CT image | Abdomen | Slice index 20
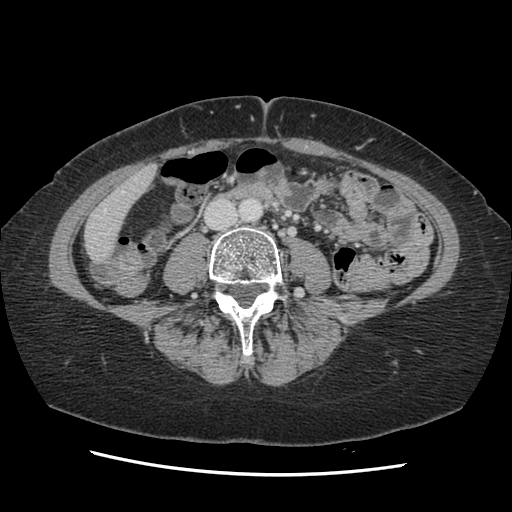
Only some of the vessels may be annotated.
{
  "hepatic_vessel": [
    "104 209 106 211"
  ]
}